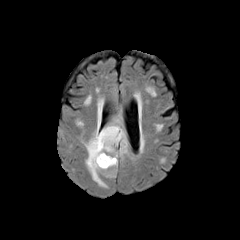
FLAIR MRI.
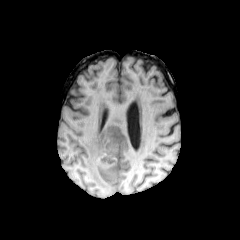
T1-weighted MRI of the same slice.
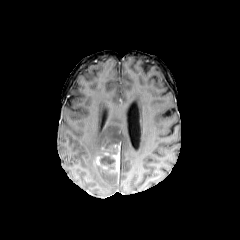
Same slice, post-contrast T1-weighted MR.
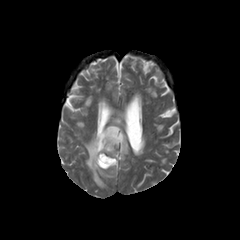
Same slice, T2-weighted MRI.
Head
Edema — left=81, top=104, right=128, bottom=187.
Enhancing tumor — left=93, top=142, right=120, bottom=175.
Non-enhancing tumor core — left=97, top=143, right=119, bottom=169.